Lower abdomen; Slice index 39; 512x512; CT image
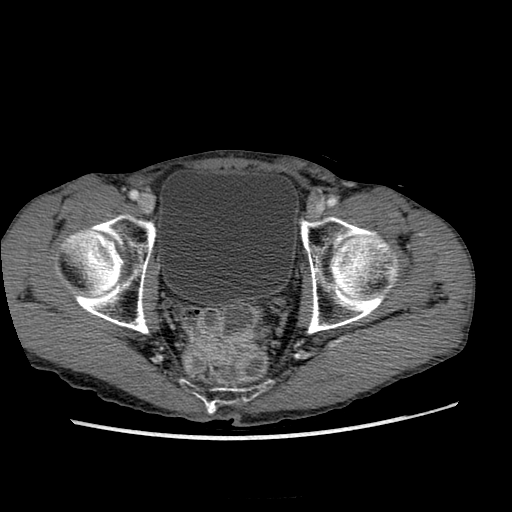

urinary bladder: (x1=161, y1=171, x2=296, y2=305)